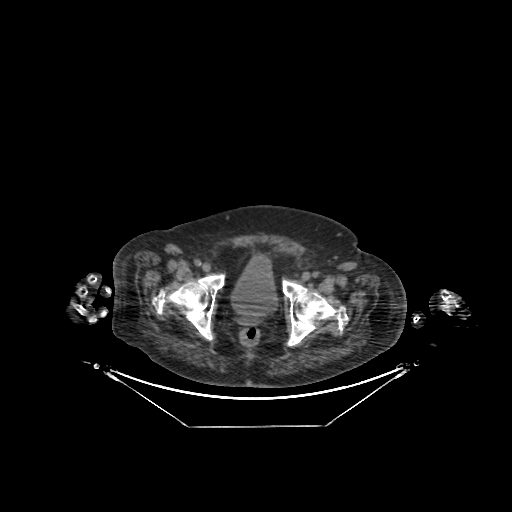

CT image
{
  "urinary_bladder": [
    "(left=230, top=252, right=278, bottom=317)"
  ]
}